Slice 325/537, 512x512 px, CT image
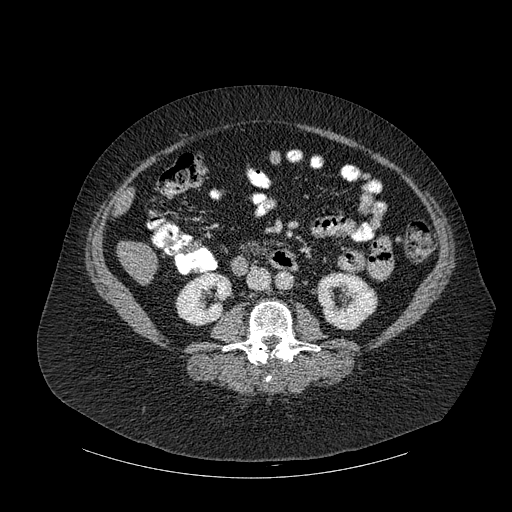

Annotated regions:
* liver: (x1=114, y1=188, x2=134, y2=212), (x1=117, y1=241, x2=157, y2=284)
* bone: (x1=223, y1=301, x2=320, y2=364)
* kidney: (x1=177, y1=273, x2=230, y2=324), (x1=318, y1=273, x2=376, y2=329)